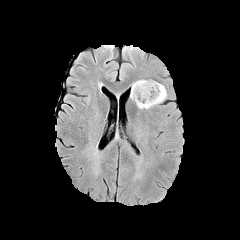
FLAIR MR image.
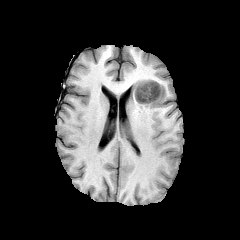
T1-weighted MRI of the same slice.
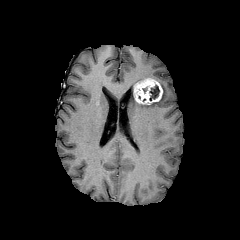
Same slice, post-contrast T1-weighted MR.
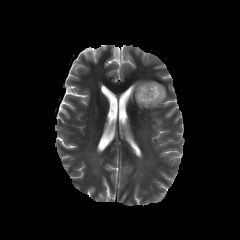
T2-weighted magnetic resonance.
Image size 240x240
Segmented structures:
* edema: 130,79,143,100; 136,84,168,109
* non-enhancing tumor core: 149,84,159,101
* enhancing tumor: 134,78,162,104